Slice index 6; Medial temporal lobe; MR

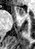
• anterior hippocampus: 15:7:24:13